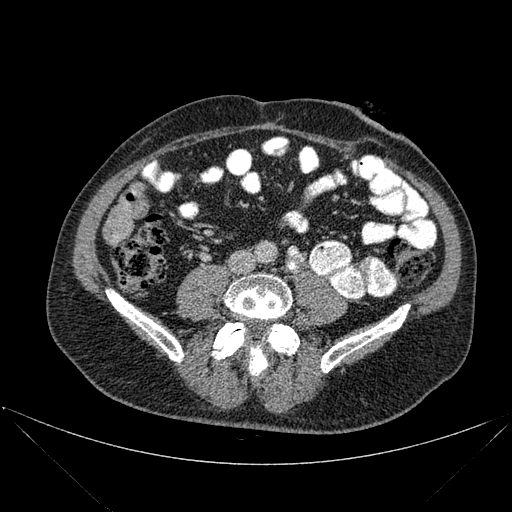
CT slice

Segmented structures:
- bone: (x1=225, y1=274, x2=292, y2=318), (x1=106, y1=290, x2=183, y2=361), (x1=267, y1=324, x2=299, y2=355), (x1=321, y1=304, x2=409, y2=372), (x1=212, y1=322, x2=244, y2=359), (x1=249, y1=345, x2=267, y2=376)